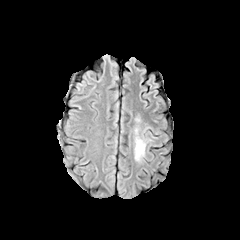
FLAIR MR image.
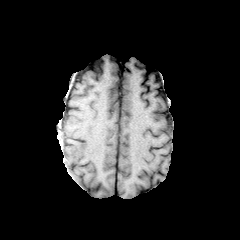
T1-weighted MRI of the same slice.
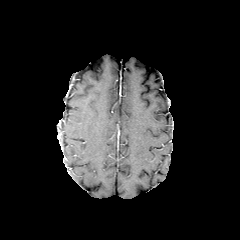
Post-contrast T1-weighted MR image.
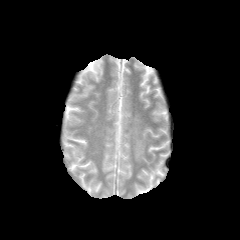
T2-weighted magnetic resonance.
<segmentation>
  <edema><bbox>133, 127, 149, 161</bbox></edema>
</segmentation>